CT slice | Abdomen | Slice 72 of 114
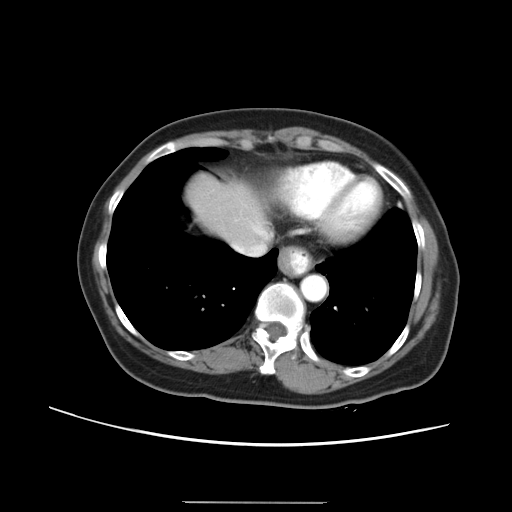 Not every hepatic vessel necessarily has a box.
{
  "hepatic_vessel": [
    "bbox(253, 224, 261, 233)",
    "bbox(235, 246, 238, 248)"
  ]
}